FLAIR magnetic resonance.
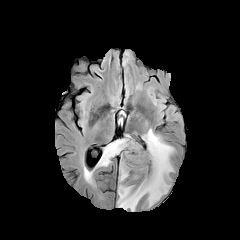
T1-weighted MRI.
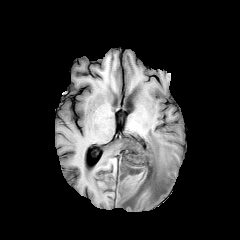
Post-contrast T1-weighted MR image.
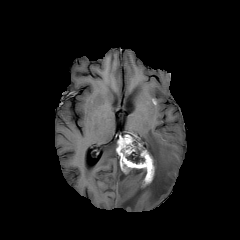
T2-weighted MRI.
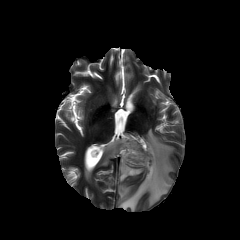
Image size 240x240
2 non-enhancing tumor core regions are located at bbox(136, 168, 146, 178); bbox(126, 150, 157, 196). 4 edema regions are bounded by bbox(84, 169, 93, 178); bbox(117, 128, 174, 211); bbox(97, 141, 117, 166); bbox(119, 168, 143, 181). The enhancing tumor is bounded by bbox(116, 135, 154, 184).